CT, 512x512 px, Slice index 28
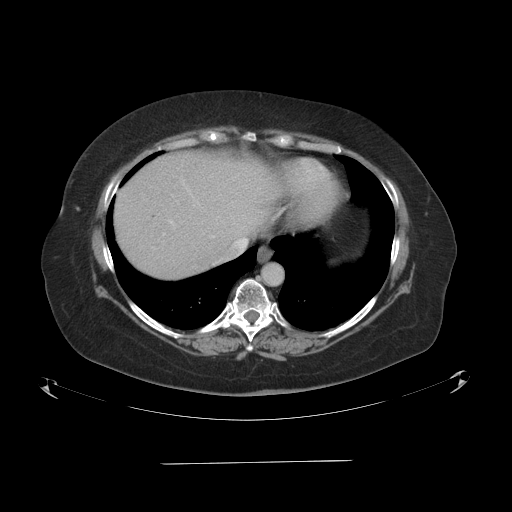

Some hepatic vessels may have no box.
- hepatic vessel: <bbox>215, 237, 246, 262</bbox>, <bbox>181, 178, 201, 207</bbox>, <bbox>231, 215, 244, 233</bbox>